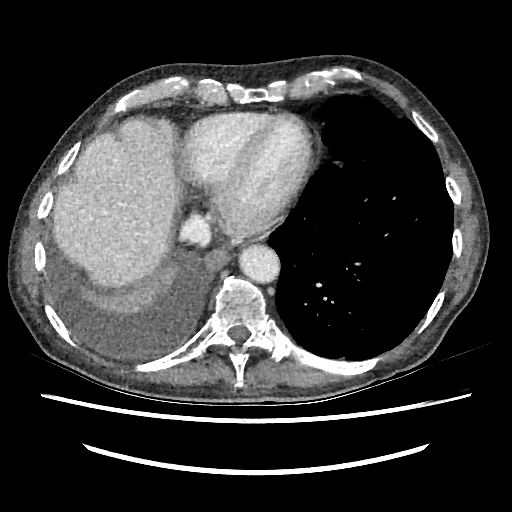

CT slice; 512x512 px
Segmented structures:
- liver: 55:119:179:284